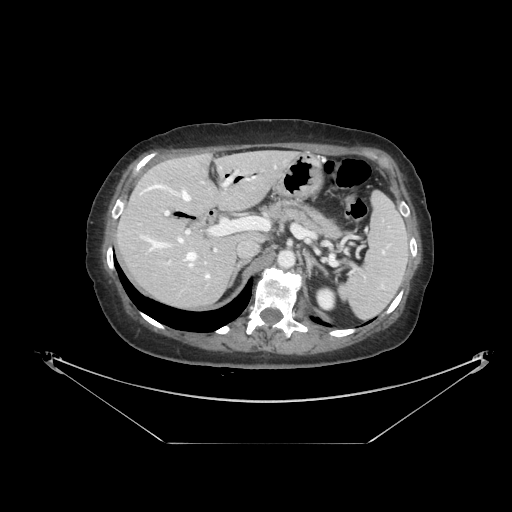
Abdomen | CT image
<segmentation>
  <pancreas>266:200:340:238</pancreas>
</segmentation>